Slice index 173. Computed tomography. 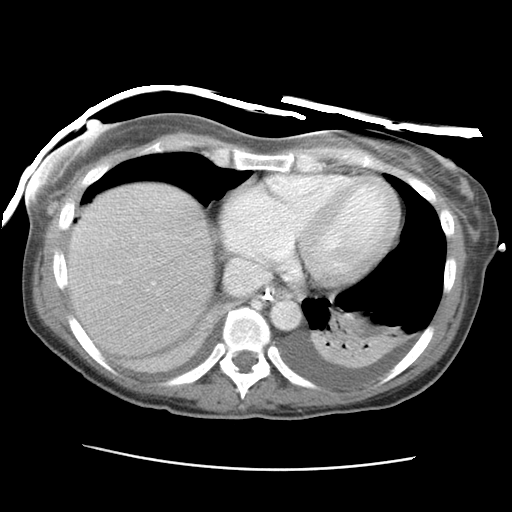
{"liver": ["(x1=66, y1=183, x2=213, y2=357)"]}